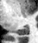 MR image; Hippocampus
The posterior hippocampus lies within (left=16, top=27, right=27, bottom=35).